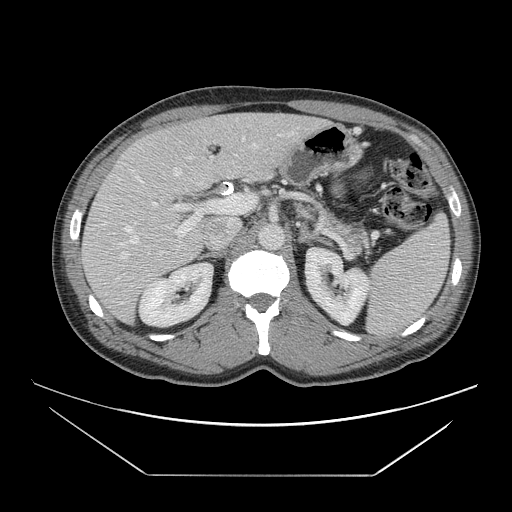 Computed tomography

Pancreas: [324,214,361,251].